CT slice, Slice 212 of 605

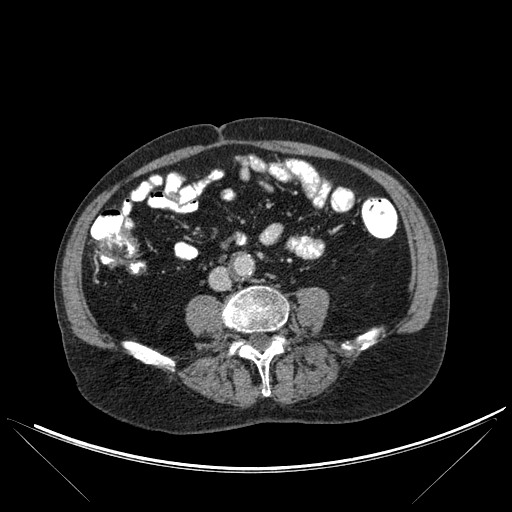

bone: rect(124, 342, 173, 365); rect(228, 337, 285, 396); rect(357, 329, 378, 348); rect(223, 286, 288, 332)